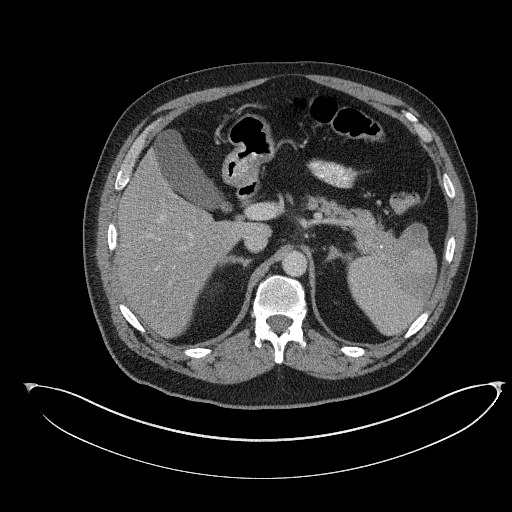
CT. {
  "pancreatic_tumor": [
    "354:213:374:253"
  ],
  "pancreas": [
    "307:197:370:228",
    "368:220:393:254"
  ]
}